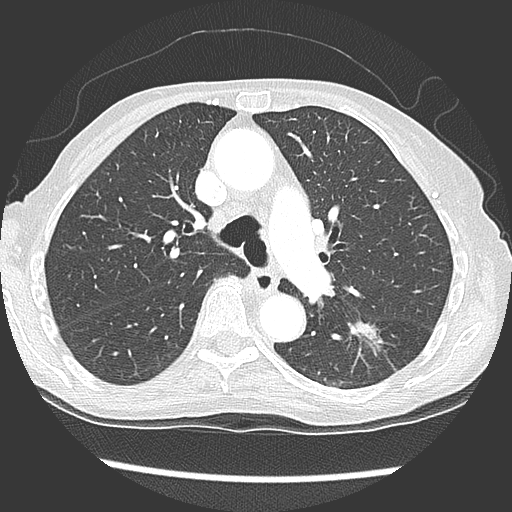
CT, Thorax
<segmentation>
  <lung_tumor>box=[349, 321, 383, 351]</lung_tumor>
</segmentation>